Image size 512x512; Computed tomography

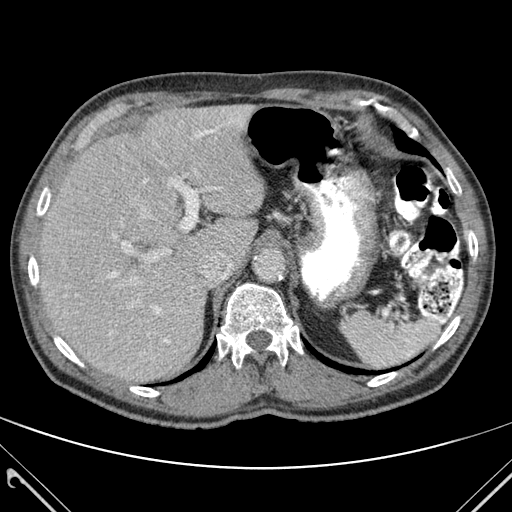
3 lung regions appear at 186 348 212 375, 307 344 363 373, 392 127 436 165. 9 bone regions appear at 217 284 302 367, 434 317 459 348, 447 169 461 193, 28 257 38 284, 54 336 83 366, 37 188 49 216, 468 232 477 256, 130 386 158 396, 368 372 395 386. The liver is bounded by 40 105 263 381.